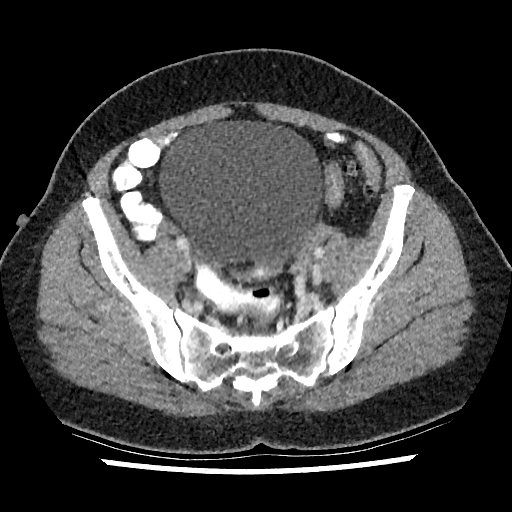

Lower abdomen, CT scan slice
The urinary bladder is at 159 120 322 268.